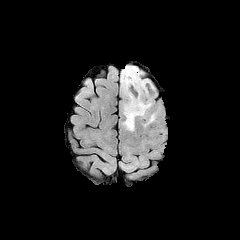
FLAIR MR image.
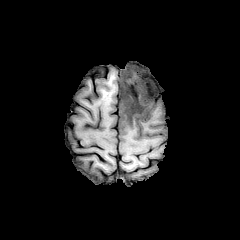
Same slice, T1-weighted magnetic resonance.
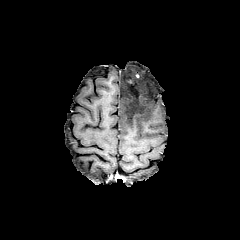
Same slice, post-contrast T1-weighted MRI.
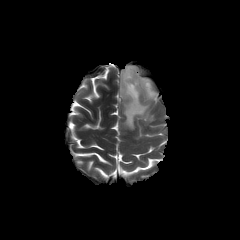
T2-weighted magnetic resonance.
The non-enhancing tumor core is bounded by bbox=[125, 77, 140, 105]. The edema appears at bbox=[120, 65, 156, 130].